Image width 353 mm; Abdomen; 512x512 px; CT

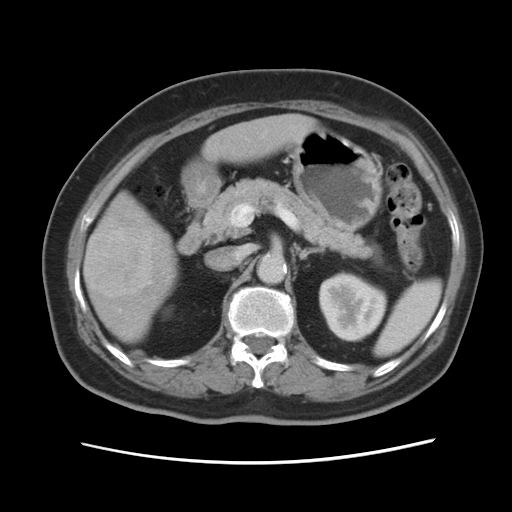

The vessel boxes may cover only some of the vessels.
Liver tumor = <bbox>85, 231, 153, 297</bbox>.